Field of view 240 mm wide, 1.00 mm slice spacing | Head | Slice 66 of 155
FLAIR MRI.
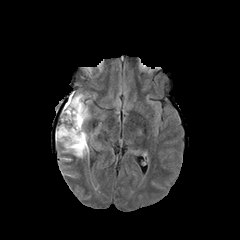
T1-weighted magnetic resonance.
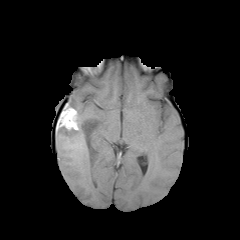
Post-contrast T1-weighted magnetic resonance.
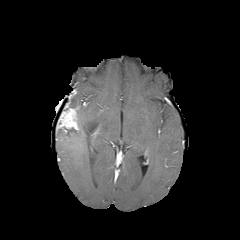
T2-weighted MR.
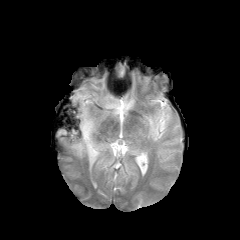
<segmentation>
  <edema>x1=56 y1=91 x2=95 y2=157</edema>
  <enhancing_tumor>x1=60 y1=108 x2=77 y2=129</enhancing_tumor>
  <non-enhancing_tumor_core>x1=72 y1=106 x2=81 y2=137, x1=57 y1=102 x2=71 y2=132, x1=84 y1=120 x2=91 y2=138</non-enhancing_tumor_core>
</segmentation>